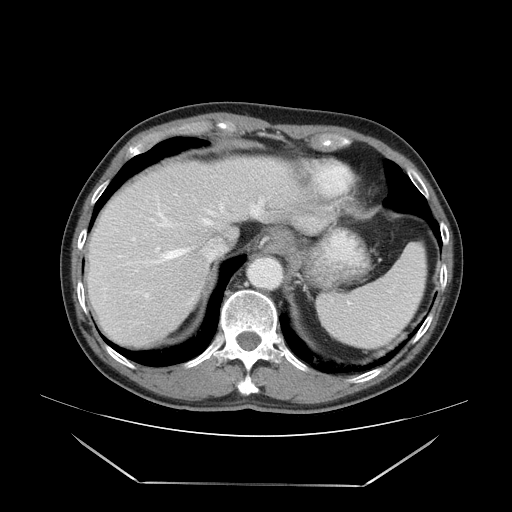
512x512 | Abdomen | CT image
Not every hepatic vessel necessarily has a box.
{"hepatic_vessel": ["x1=166, y1=249, x2=184, y2=257", "x1=250, y1=206, x2=262, y2=217", "x1=199, y1=221, x2=213, y2=224"]}